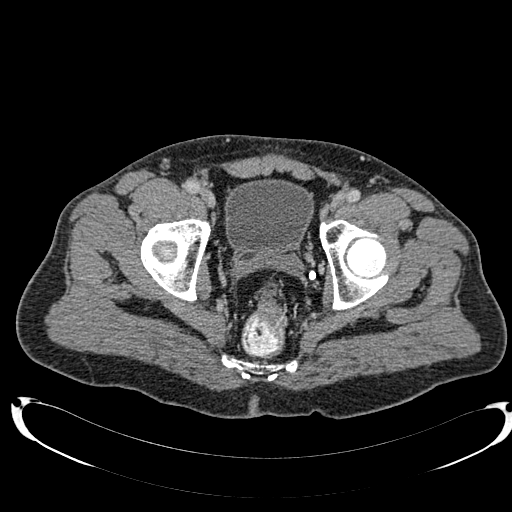

Lower abdomen. CT slice.

urinary_bladder:
  - {"x1": 224, "y1": 179, "x2": 313, "y2": 264}